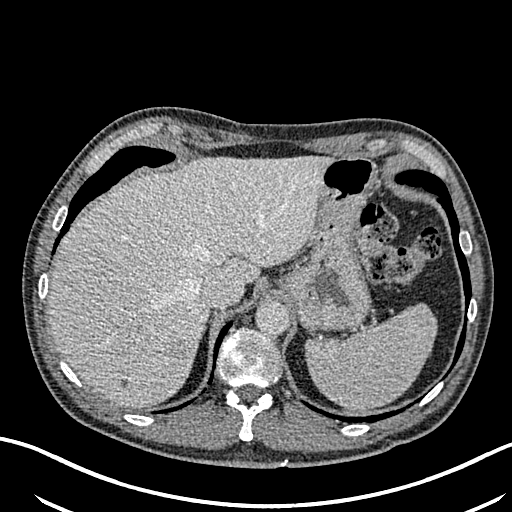

CT slice
2 liver lesion regions are located at [167,342,188,356], [57,256,67,263]. The liver is at [47,155,333,407].